Slice 65 of 155
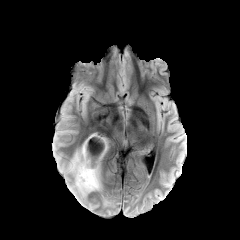
FLAIR magnetic resonance.
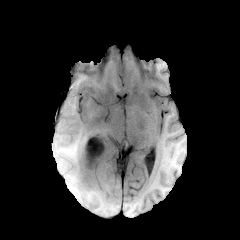
Same slice, T1-weighted MR.
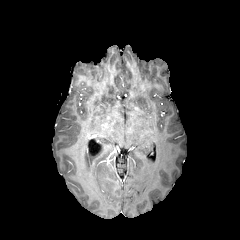
Post-contrast T1-weighted MR image.
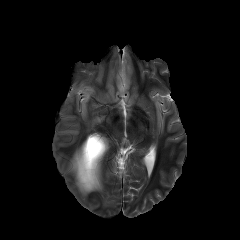
Same slice, T2-weighted MR.
<segmentation>
  <non-enhancing_tumor_core>region(84, 146, 97, 167); region(82, 172, 97, 189)</non-enhancing_tumor_core>
  <enhancing_tumor>region(76, 145, 91, 186)</enhancing_tumor>
  <edema>region(66, 154, 100, 197)</edema>
</segmentation>